Field of view 240x240 mm | Image size 240x240
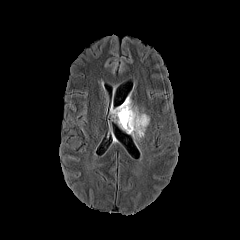
FLAIR MRI.
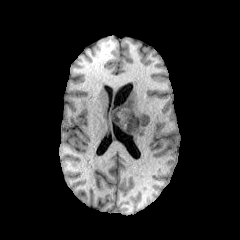
T1-weighted MR of the same slice.
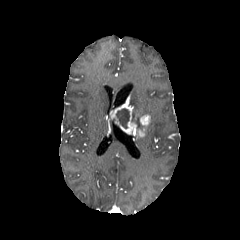
Post-contrast T1-weighted MR of the same slice.
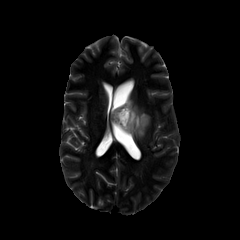
T2-weighted MR of the same slice.
The enhancing tumor lies within 110:94:150:137. 2 non-enhancing tumor core regions appear at 131:107:147:129, 116:108:129:128.